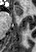 MRI slice, Medial temporal lobe
anterior_hippocampus:
  - (13, 5, 22, 16)